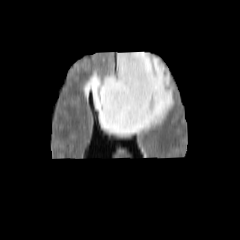
FLAIR MR image.
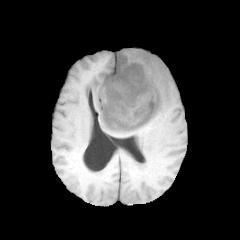
T1-weighted MRI of the same slice.
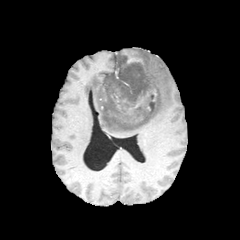
Same slice, post-contrast T1-weighted magnetic resonance.
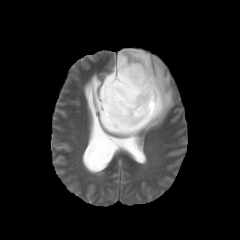
T2-weighted MR image.
240x240; Head
Findings:
• enhancing tumor: 127:55:141:63
• non-enhancing tumor core: 110:48:158:127
• edema: 90:48:174:136